FLAIR MR image.
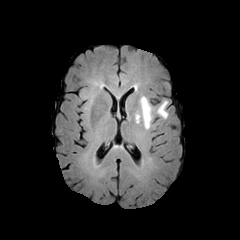
T1-weighted MR.
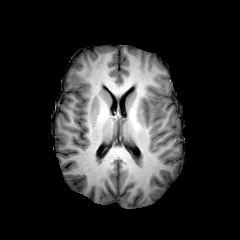
Post-contrast T1-weighted MR.
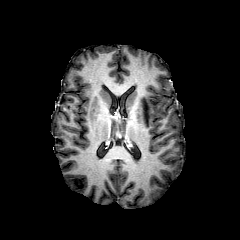
T2-weighted MR image.
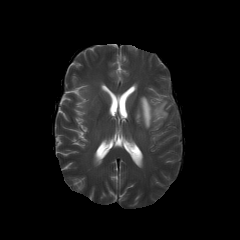
Brain
The edema appears at 135, 96, 168, 129.